Slice 80/103, Abdomen, Field of view 440x440 mm, CT image 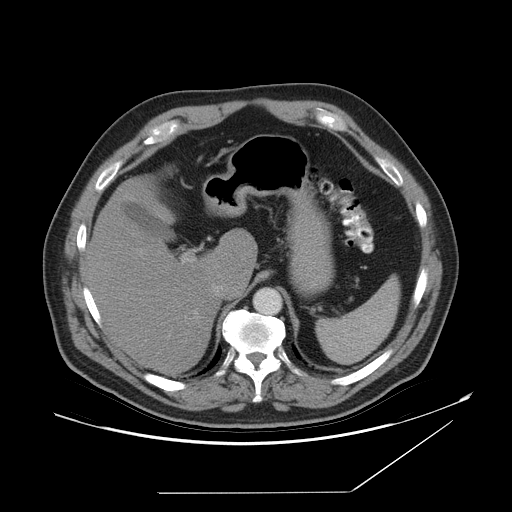

Spleen: bounding box 317, 277, 400, 362.